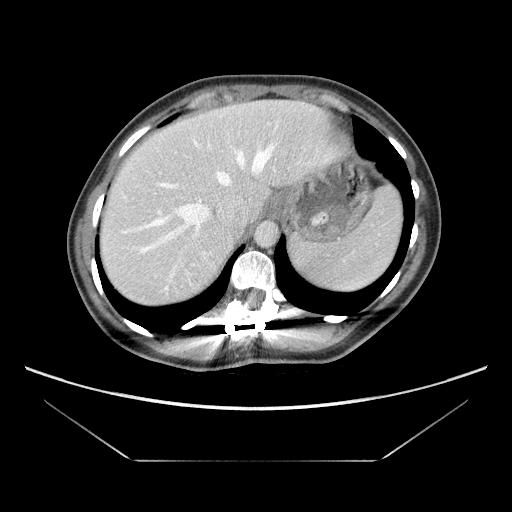
CT scan slice.
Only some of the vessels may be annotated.
Hepatic vessel: 219:208:223:216, 229:200:236:207, 158:183:177:187, 215:170:231:186, 234:142:274:174, 141:200:209:252, 146:215:171:226, 170:264:179:277.